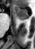

Medial temporal lobe | MR image | Image size 35x49
* anterior hippocampus: 13:5:29:19